CT image; 512x512

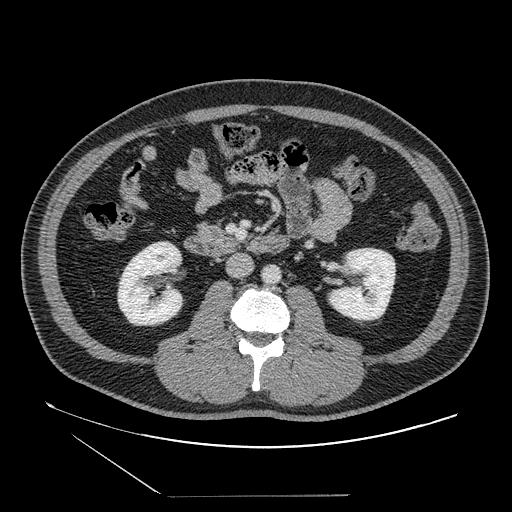 <segmentation>
  <pancreas>193 220 241 256</pancreas>
</segmentation>